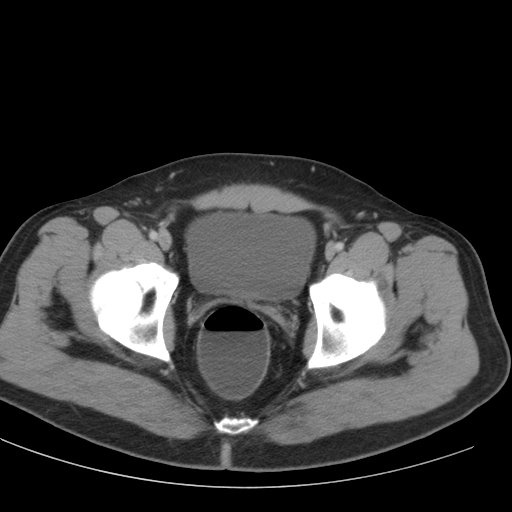

Image size 512x512. CT scan slice.

urinary_bladder:
  - x1=186 y1=207 x2=315 y2=304